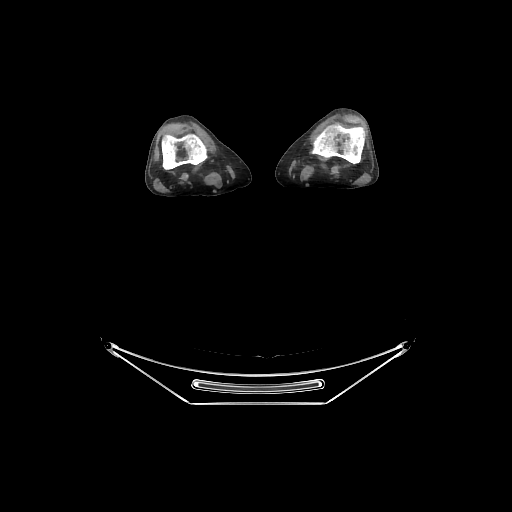

CT slice

2 bone regions are located at rect(162, 134, 206, 169); rect(312, 124, 364, 163).